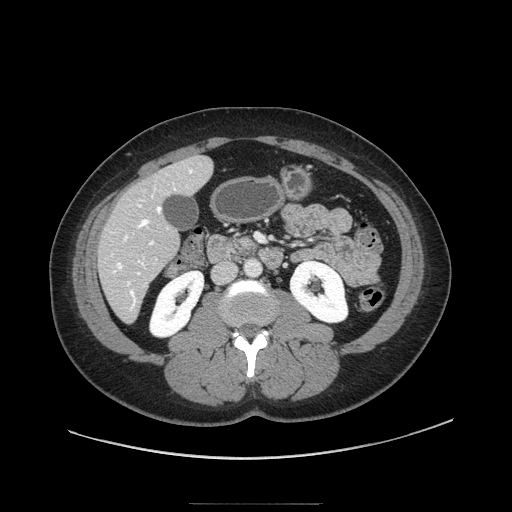
CT slice; Abdomen
Findings:
- pancreas: (x1=228, y1=234, x2=256, y2=259)